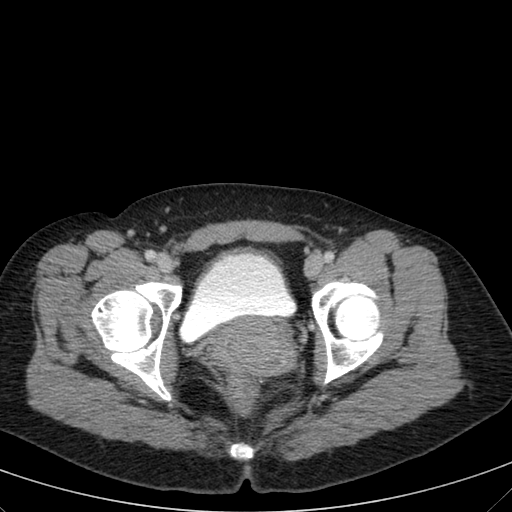

512x512 | Computed tomography
Urinary bladder = [180,258,293,342].